512x512, Computed tomography

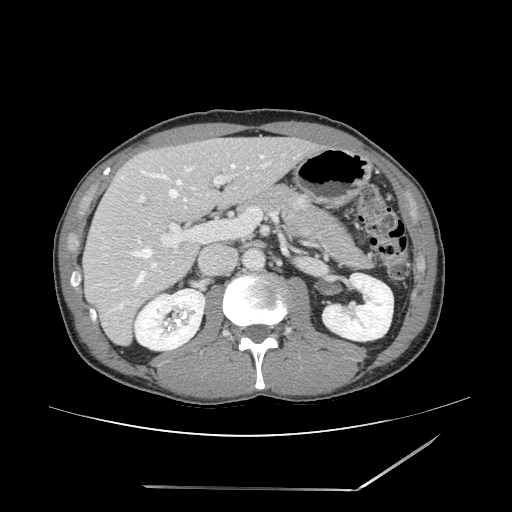

Pancreatic tumor at box=[293, 194, 310, 209].
Pancreas at box=[245, 185, 372, 268].